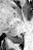
MRI slice

Segmented structures:
* posterior hippocampus: (x1=11, y1=35, x2=23, y2=43)